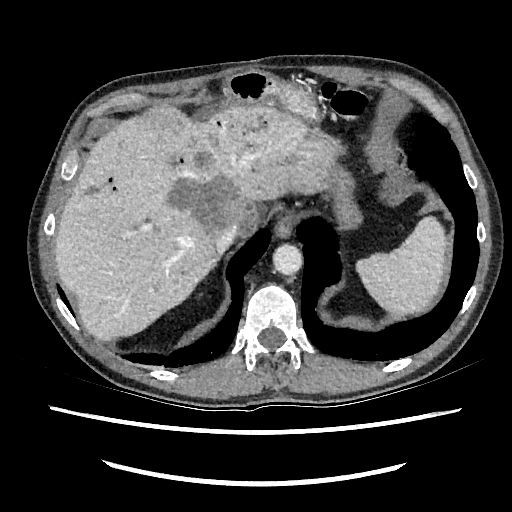
CT slice

Segmented structures:
* liver: box(55, 105, 340, 339)
* focal liver lesion: box(166, 177, 256, 236); box(85, 186, 97, 195); box(167, 155, 183, 164); box(193, 151, 211, 170)